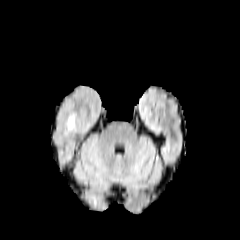
FLAIR MR image.
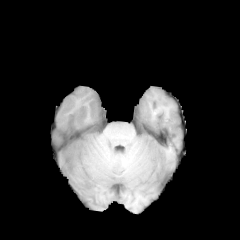
Same slice, T1-weighted MR image.
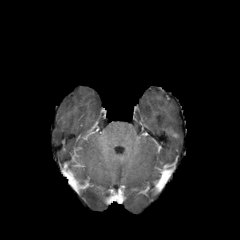
Post-contrast T1-weighted MR image of the same slice.
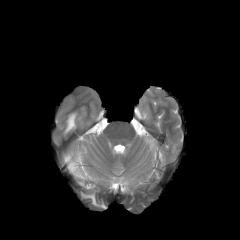
T2-weighted MRI.
240x240.
Edema: bounding box <bbox>65, 113, 76, 132</bbox>.